Slice index 108; CT slice

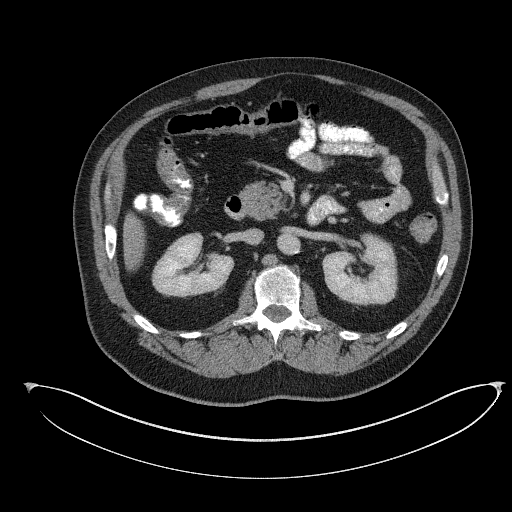 Pancreas — [242, 180, 284, 220].